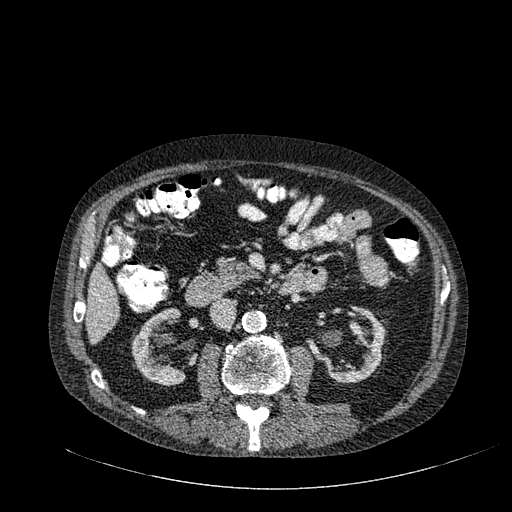
Liver, CT

kidney: <bbox>189, 318, 198, 328</bbox>, <bbox>131, 308, 193, 386</bbox>, <bbox>314, 306, 386, 382</bbox>, <bbox>187, 353, 197, 366</bbox>, <bbox>332, 330, 341, 346</bbox> | liver: <bbox>87, 264, 118, 342</bbox>